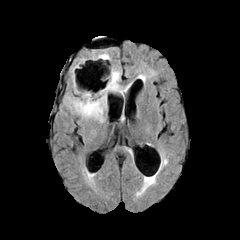
FLAIR MRI.
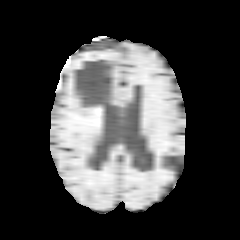
T1-weighted MRI.
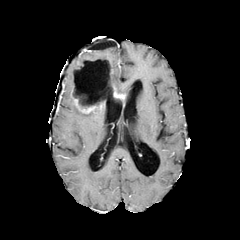
Post-contrast T1-weighted magnetic resonance.
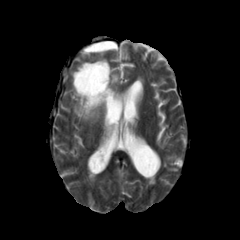
Same slice, T2-weighted MR.
240x240 px. Head.
edema:
  - region(67, 82, 108, 121)
  - region(98, 49, 109, 61)
  - region(108, 67, 129, 94)
non-enhancing_tumor_core:
  - region(74, 64, 115, 109)
enhancing_tumor:
  - region(80, 107, 94, 113)